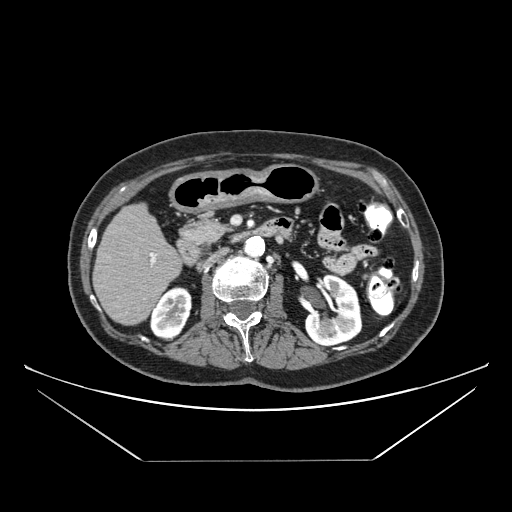
Computed tomography; 512x512 px
The pancreas appears at 177 211 233 263.